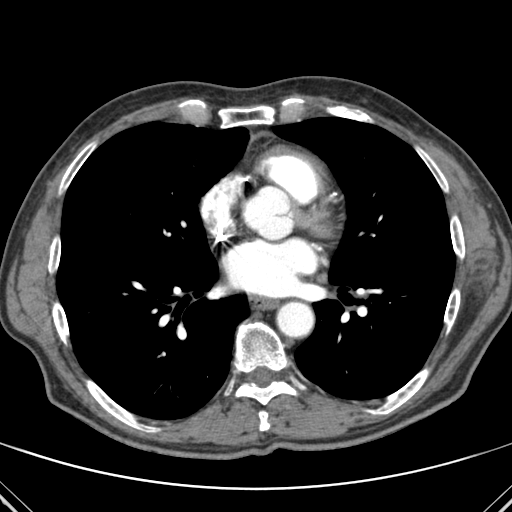
512x512 px; CT image; Chest
{
  "lung": [
    "56 121 249 419",
    "272 117 455 399"
  ],
  "bone": [
    "52 303 68 343",
    "235 381 297 404",
    "259 411 269 430",
    "86 380 157 432",
    "59 143 95 192",
    "416 147 448 191",
    "179 100 205 106",
    "282 98 303 105",
    "444 289 459 331",
    "48 237 60 272",
    "450 215 464 258",
    "219 106 274 128",
    "235 322 287 372",
    "368 369 428 414",
    "327 106 369 120"
  ]
}